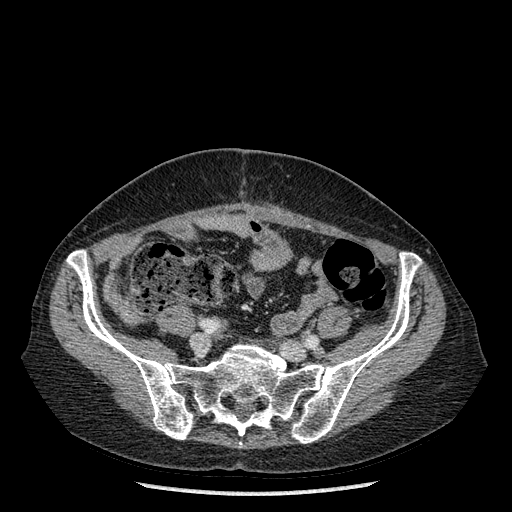
Computed tomography
The bone is at (66,250,422,443).